FLAIR MR image.
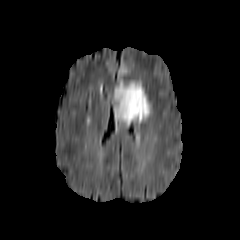
T1-weighted MR image.
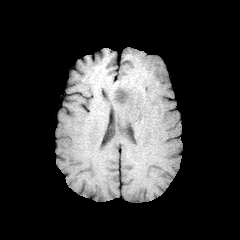
Post-contrast T1-weighted MRI.
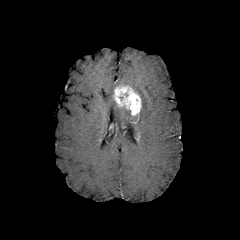
T2-weighted magnetic resonance.
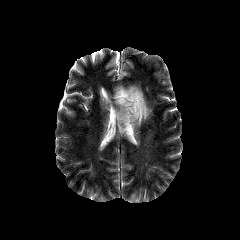
240x240 px.
The enhancing tumor is located at {"x1": 113, "y1": 85, "x2": 142, "y2": 118}. 2 edema regions are located at {"x1": 114, "y1": 82, "x2": 151, "y2": 128}, {"x1": 119, "y1": 66, "x2": 126, "y2": 84}.